FLAIR MR image.
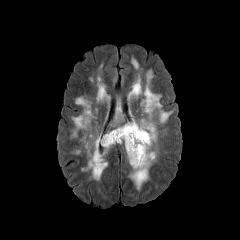
T1-weighted MR.
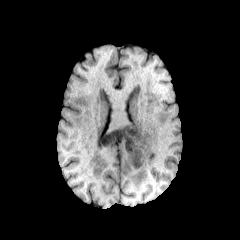
Post-contrast T1-weighted MR.
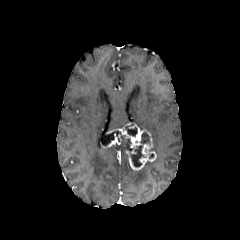
T2-weighted MRI.
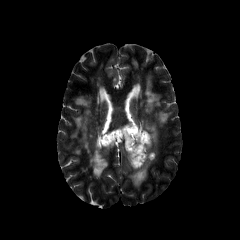
240x240 px, Head
Non-enhancing tumor core at (x1=101, y1=130, x2=142, y2=167), (x1=125, y1=125, x2=137, y2=136), (x1=140, y1=132, x2=149, y2=143).
Edema at (x1=81, y1=132, x2=108, y2=180), (x1=96, y1=76, x2=106, y2=103), (x1=127, y1=69, x2=172, y2=143), (x1=128, y1=145, x2=158, y2=190), (x1=70, y1=97, x2=94, y2=138), (x1=130, y1=58, x2=138, y2=70).
Enhancing tumor at (x1=115, y1=122, x2=156, y2=169), (x1=102, y1=134, x2=120, y2=147).